FLAIR MR.
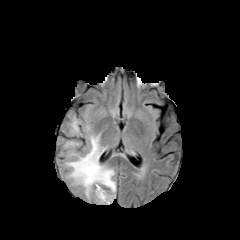
T1-weighted MR image.
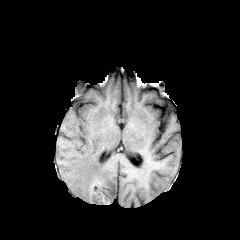
Post-contrast T1-weighted MR image.
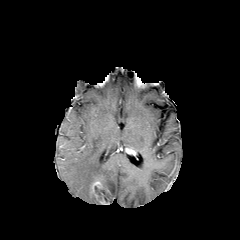
T2-weighted MR.
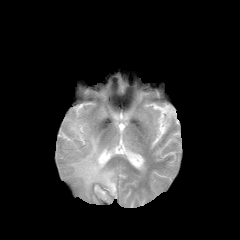
The edema is at (64,118,116,203).